Brain
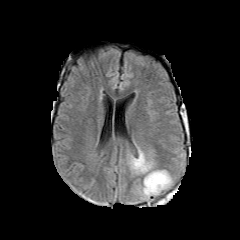
FLAIR MR image.
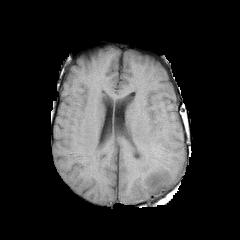
T1-weighted MR image.
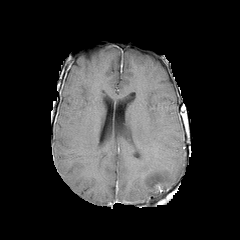
Post-contrast T1-weighted magnetic resonance.
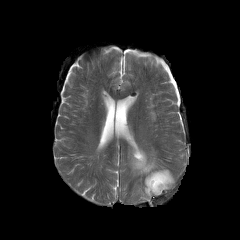
T2-weighted MR.
The edema appears at x1=128, y1=146, x2=174, y2=200.